CT slice. Field of view 441x441 mm. Image size 512x512.
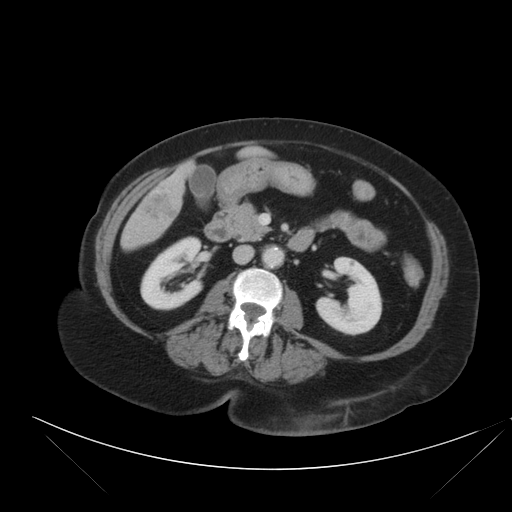

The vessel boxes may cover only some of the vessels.
Hepatic vessel — {"x1": 173, "y1": 169, "x2": 185, "y2": 178}, {"x1": 154, "y1": 189, "x2": 161, "y2": 192}, {"x1": 162, "y1": 181, "x2": 168, "y2": 191}.
Liver tumor — {"x1": 141, "y1": 192, "x2": 176, "y2": 218}.